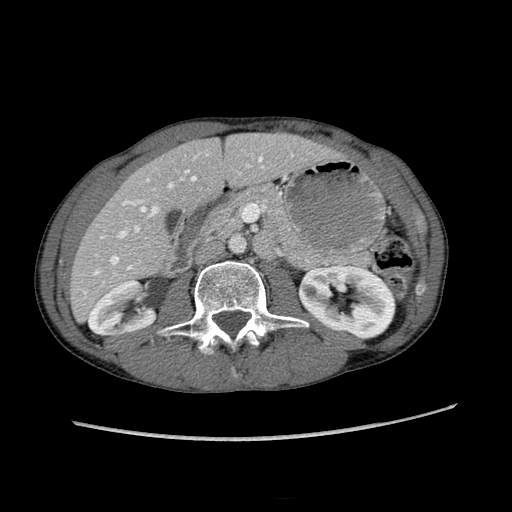 CT scan slice. kidney: l=300, t=264, r=394, b=337; l=89, t=281, r=153, b=331 | liver: l=66, t=134, r=338, b=321